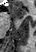
MRI slice

anterior_hippocampus:
  - {"x1": 12, "y1": 4, "x2": 25, "y2": 19}